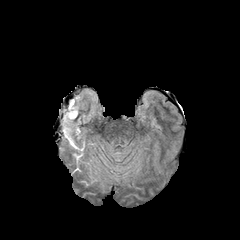
FLAIR magnetic resonance.
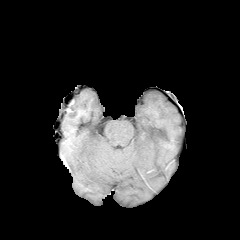
T1-weighted MRI.
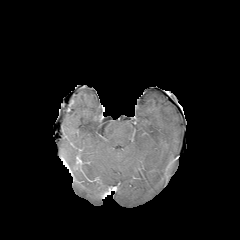
Post-contrast T1-weighted MRI of the same slice.
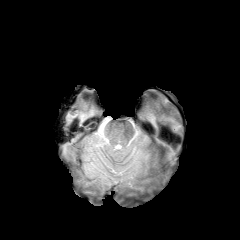
T2-weighted MR.
Image size 240x240, Head
{"edema": ["(89, 140, 142, 174)", "(63, 102, 86, 149)"]}